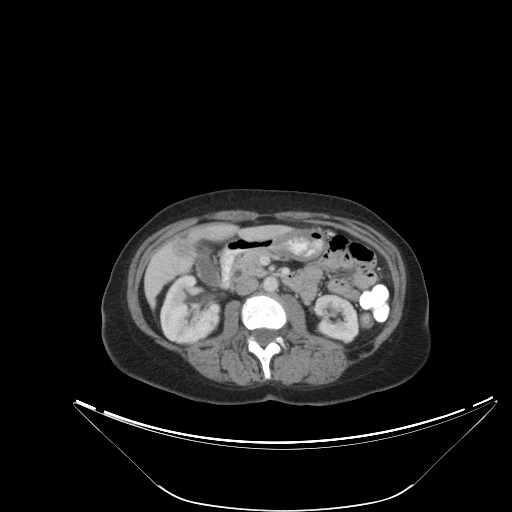 CT scan slice.
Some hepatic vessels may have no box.
* liver tumor: l=172, t=236, r=197, b=258